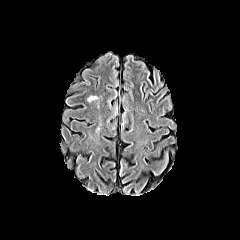
FLAIR magnetic resonance.
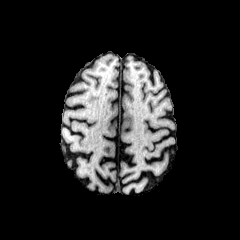
T1-weighted magnetic resonance.
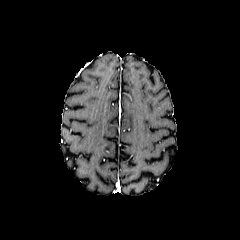
Post-contrast T1-weighted magnetic resonance of the same slice.
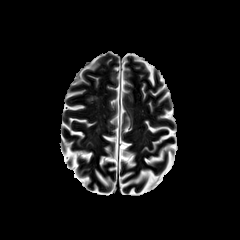
T2-weighted MR image.
Head
Edema at bbox=[87, 95, 98, 102].